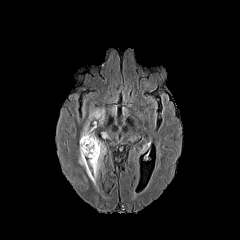
FLAIR MR image.
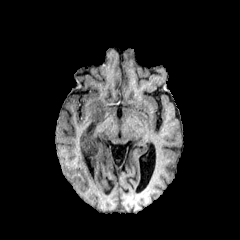
T1-weighted MR image.
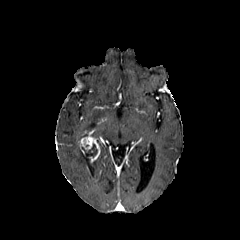
Same slice, post-contrast T1-weighted MR image.
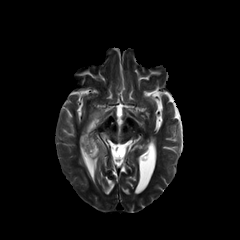
T2-weighted MR image of the same slice.
Edema at rect(78, 147, 95, 185); rect(93, 141, 106, 179); rect(88, 108, 105, 120).
Non-enhancing tumor core at rect(80, 144, 98, 162).
Enhancing tumor at rect(80, 136, 100, 162).